FLAIR MRI.
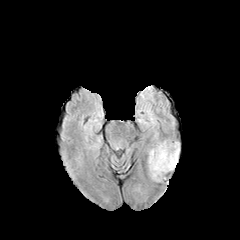
T1-weighted MR image.
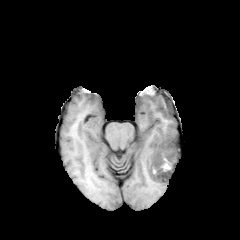
Post-contrast T1-weighted MR image.
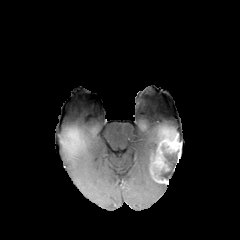
T2-weighted MR image.
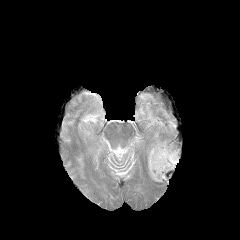
240x240
<segmentation>
  <non-enhancing_tumor_core><bbox>147, 141, 179, 182</bbox></non-enhancing_tumor_core>
  <edema><bbox>148, 142, 159, 158</bbox></edema>
  <enhancing_tumor><bbox>163, 140, 180, 162</bbox></enhancing_tumor>
</segmentation>